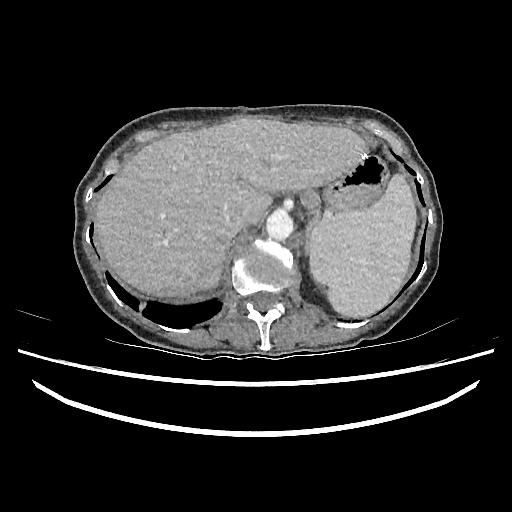
CT slice; Abdomen

<segmentation>
  <liver>l=98, t=118, r=365, b=295</liver>
</segmentation>